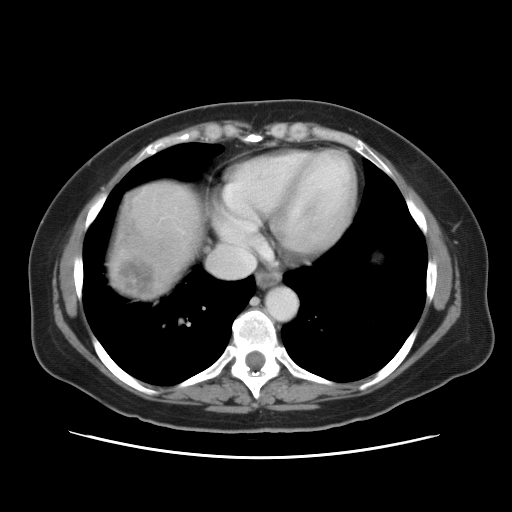

CT. Abdomen.
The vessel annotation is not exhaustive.
2 hepatic vessel regions are bounded by box=[209, 237, 256, 277]; box=[181, 231, 185, 233]. The liver tumor lies within box=[113, 192, 175, 296].